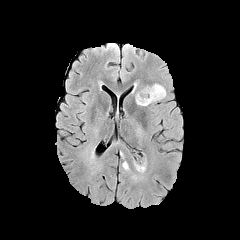
FLAIR MRI.
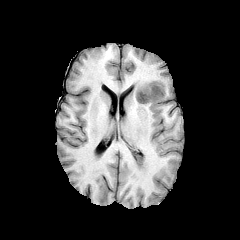
T1-weighted MR of the same slice.
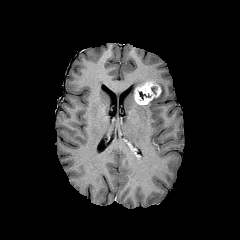
Post-contrast T1-weighted MR of the same slice.
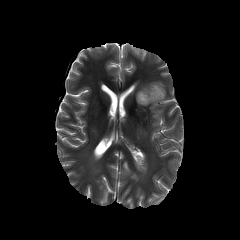
T2-weighted MR image.
Head
The non-enhancing tumor core is bounded by 139:91:152:100. 3 edema regions are bounded by 122:161:131:172, 131:156:147:180, 141:82:166:105. The enhancing tumor is at 134:81:160:104.